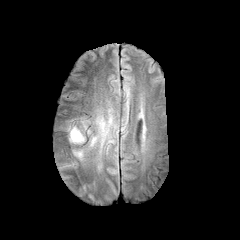
FLAIR MR.
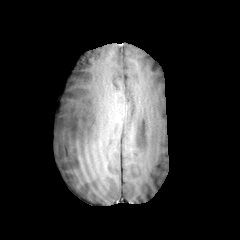
T1-weighted MR image.
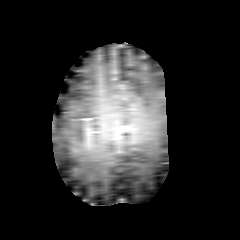
Post-contrast T1-weighted MRI.
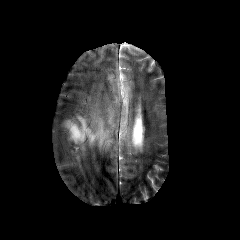
T2-weighted MR image of the same slice.
Segmented structures:
* edema: rect(70, 119, 92, 141)